Computed tomography. 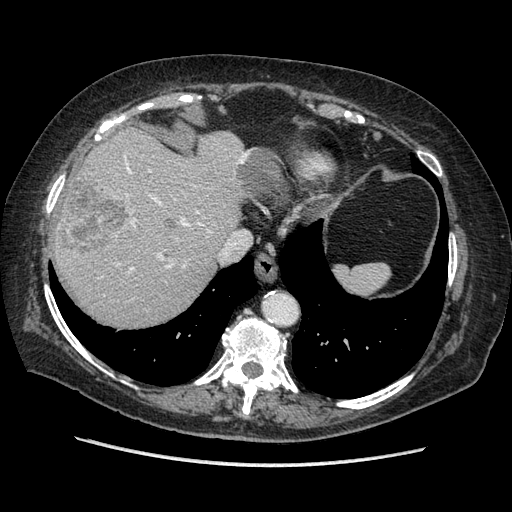
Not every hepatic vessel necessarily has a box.
{
  "hepatic_vessel": [
    "x1=166, y1=265, x2=170, y2=266",
    "x1=158, y1=254, x2=161, y2=257",
    "x1=152, y1=196, x2=157, y2=201",
    "x1=131, y1=219, x2=135, y2=226",
    "x1=127, y1=167, x2=129, y2=170",
    "x1=180, y1=220, x2=186, y2=224"
  ],
  "liver_tumor": [
    "x1=58, y1=177, x2=131, y2=253"
  ]
}